FLAIR MR image.
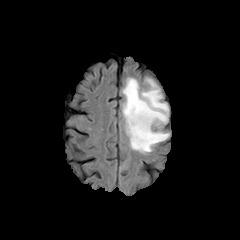
T1-weighted MR image.
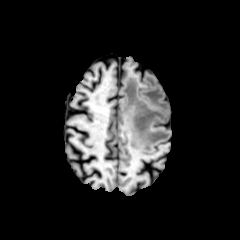
Post-contrast T1-weighted MR.
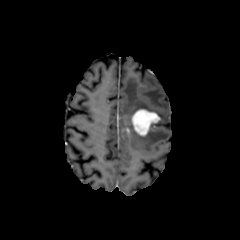
T2-weighted MR image.
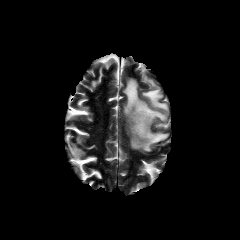
240x240 px
The enhancing tumor is bounded by [131, 109, 160, 136]. The edema lies within [122, 77, 169, 153].